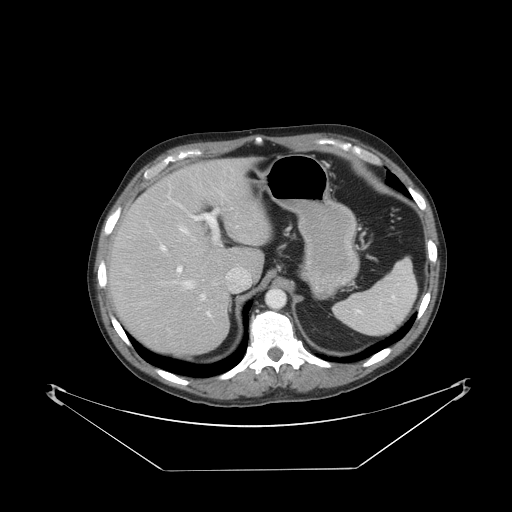

512x512, Abdomen, CT slice
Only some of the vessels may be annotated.
<segmentation>
  <hepatic_vessel>179 287 180 289, 181 280 194 288, 179 226 188 233, 188 208 221 245, 176 266 182 274, 160 243 165 250, 192 238 195 240, 206 311 211 316, 200 294 205 300, 236 225 237 227, 212 283 216 285</hepatic_vessel>
</segmentation>